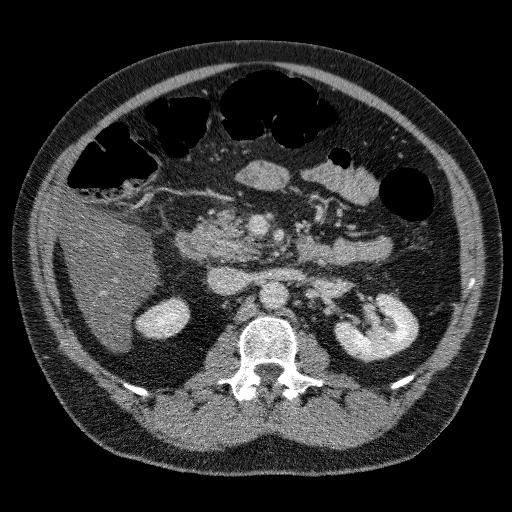 Abdomen, Computed tomography
Findings:
- hepatic lesion: box(121, 226, 150, 258)
- kidney: box(139, 300, 186, 336); box(336, 295, 416, 359)
- liver: box(57, 188, 155, 349)